Slice index 10; Magnetic resonance; Image width 38 mm; Hippocampus

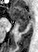

Anterior hippocampus = bbox(9, 6, 29, 22).
Posterior hippocampus = bbox(18, 23, 28, 32).